Image width 240 mm. Head.
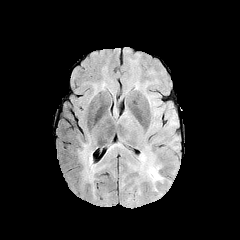
FLAIR magnetic resonance.
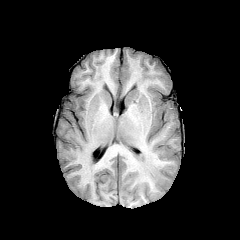
T1-weighted magnetic resonance.
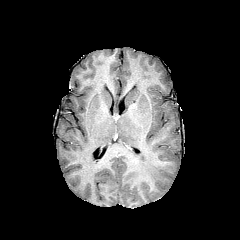
Post-contrast T1-weighted MRI of the same slice.
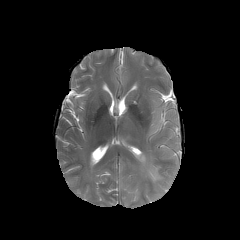
T2-weighted MRI of the same slice.
Edema: bounding box [x1=133, y1=150, x2=163, y2=187], [x1=78, y1=142, x2=102, y2=183].